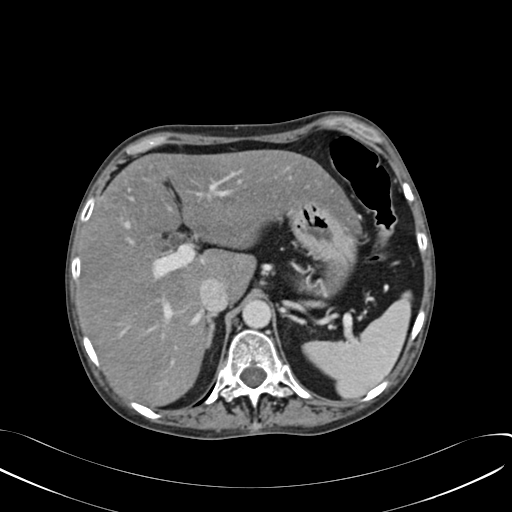
Computed tomography. 512x512 px.

Segmented structures:
* liver: [79, 150, 359, 405]